FLAIR MR image.
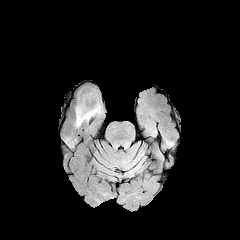
T1-weighted magnetic resonance.
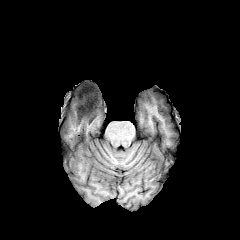
Post-contrast T1-weighted MR.
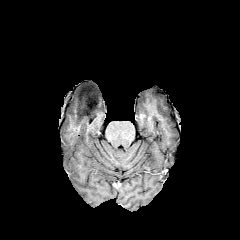
T2-weighted MR.
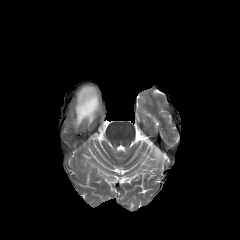
Image size 240x240 | Head
Non-enhancing tumor core: bounding box rect(81, 98, 98, 116).
Edema: bounding box rect(74, 98, 102, 127).